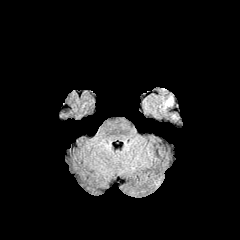
FLAIR magnetic resonance.
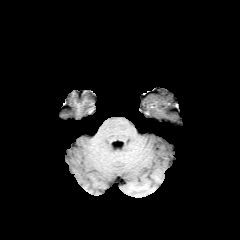
Same slice, T1-weighted MRI.
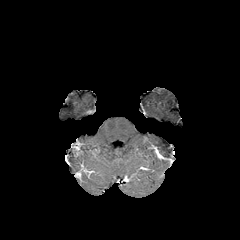
Post-contrast T1-weighted MR.
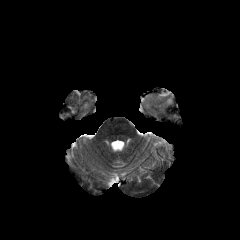
Same slice, T2-weighted magnetic resonance.
Image size 240x240 | Head
Findings:
* edema: box=[159, 93, 173, 110]